Computed tomography, Slice index 261
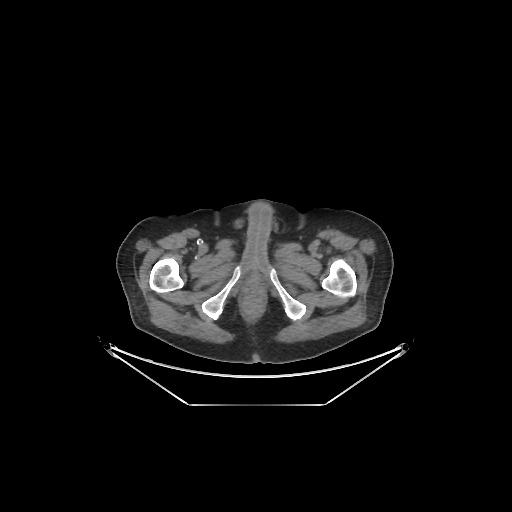 bone: left=322, top=259, right=356, bottom=297; left=270, top=269, right=305, bottom=320; left=149, top=257, right=183, bottom=292; left=202, top=267, right=240, bottom=319